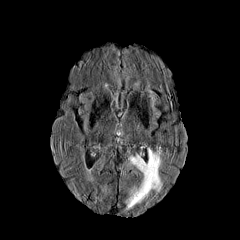
FLAIR MRI.
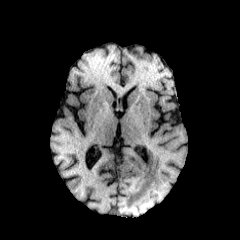
T1-weighted MRI of the same slice.
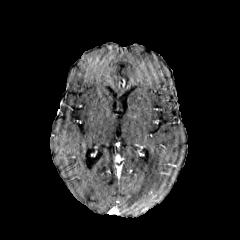
Post-contrast T1-weighted MR image.
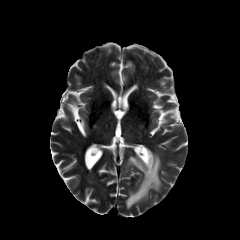
T2-weighted MRI.
Head.
{"edema": ["<bbox>125, 148, 160, 209</bbox>"]}